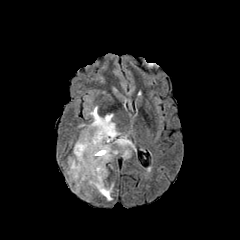
FLAIR MR.
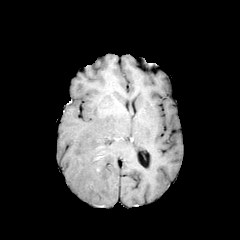
Same slice, T1-weighted MR.
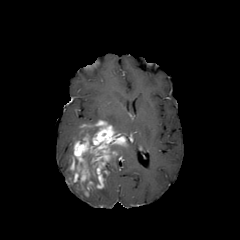
Same slice, post-contrast T1-weighted magnetic resonance.
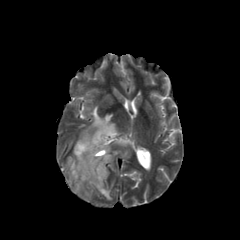
Same slice, T2-weighted magnetic resonance.
Image size 240x240
7 edema regions are bounded by <bbox>67, 156, 71, 177</bbox>, <bbox>93, 183, 113, 200</bbox>, <bbox>128, 140, 136, 151</bbox>, <bbox>85, 106, 117, 129</bbox>, <bbox>71, 183, 80, 193</bbox>, <bbox>118, 147, 130, 159</bbox>, <bbox>77, 128, 89, 140</bbox>. 2 non-enhancing tumor core regions are located at <bbox>82, 154, 99, 186</bbox>, <bbox>85, 126, 98, 137</bbox>. The enhancing tumor is at <bbox>70, 120, 128, 189</bbox>.